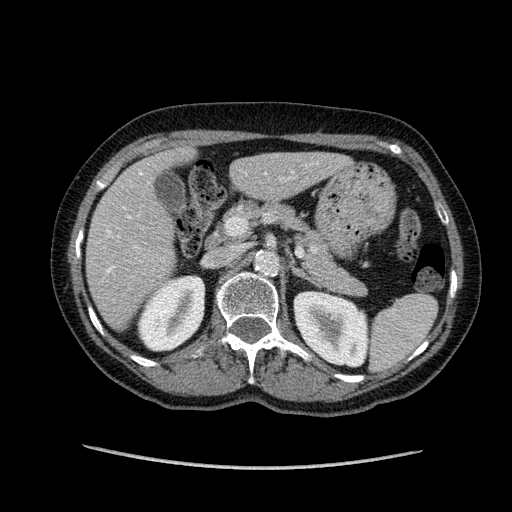 CT scan slice
2 liver regions are bounded by box(87, 154, 178, 317); box(232, 152, 337, 197). 2 kidney regions are located at box(294, 292, 366, 365); box(140, 276, 203, 349).